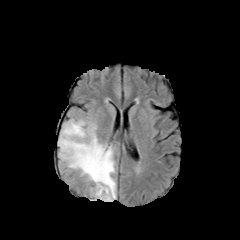
FLAIR MR.
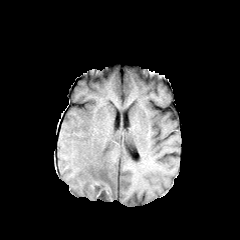
T1-weighted MR image.
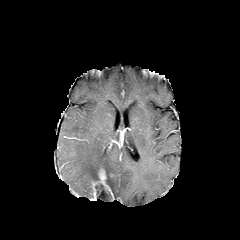
Post-contrast T1-weighted magnetic resonance.
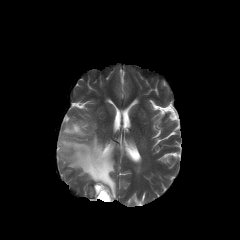
T2-weighted MR.
Edema: (58, 118, 116, 199).
Enhancing tumor: (98, 170, 113, 196).
Non-enhancing tumor core: (92, 182, 113, 199), (91, 166, 112, 192).